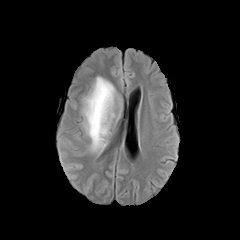
FLAIR MRI.
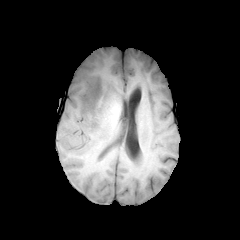
T1-weighted MR image.
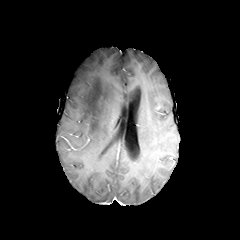
Post-contrast T1-weighted MRI of the same slice.
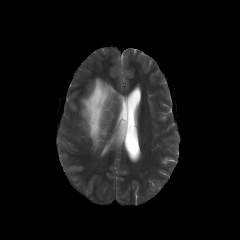
Same slice, T2-weighted MRI.
{"edema": ["81, 77, 115, 151"]}